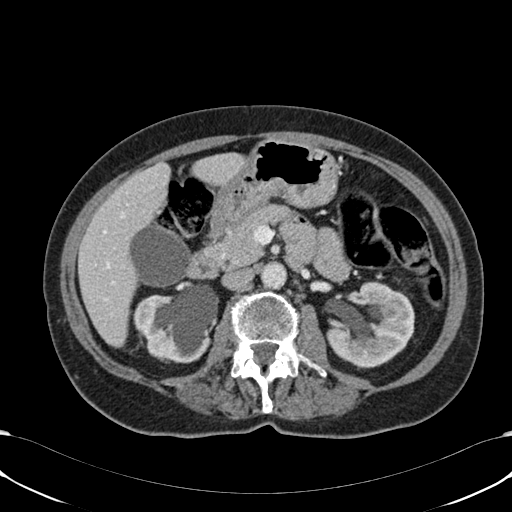 Computed tomography. 512x512. Kidney: [x1=136, y1=288, x2=218, y2=362], [x1=327, y1=282, x2=413, y2=366].
Liver: [x1=193, y1=153, x2=245, y2=183], [x1=79, y1=162, x2=169, y2=347].